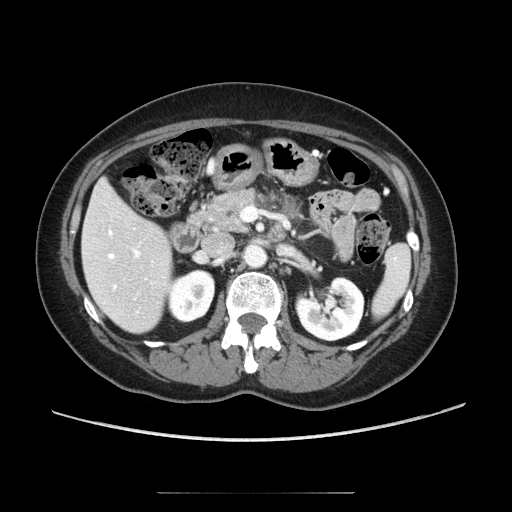 CT image
The pancreas is at (left=190, top=189, right=297, bottom=232).